CT scan slice. Image size 512x512. Liver.

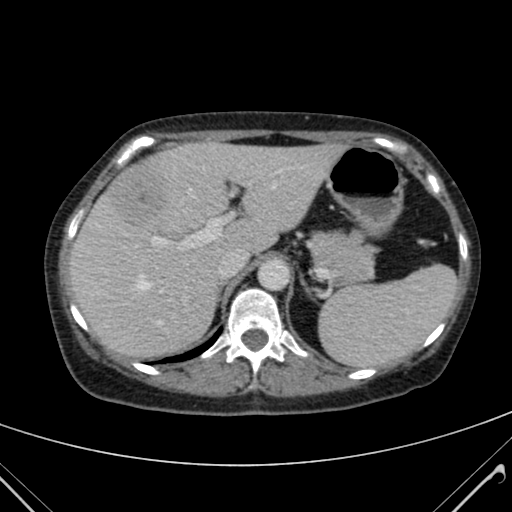

Liver lesion: bbox(109, 165, 170, 225).
Liver: bbox(71, 142, 337, 358).